FLAIR magnetic resonance.
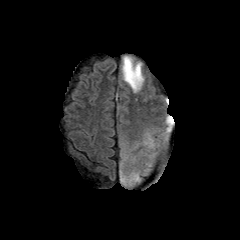
T1-weighted MR image.
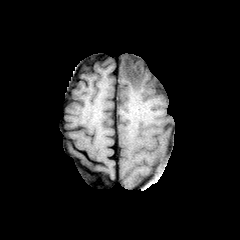
Post-contrast T1-weighted MR image.
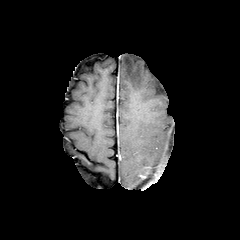
T2-weighted MRI.
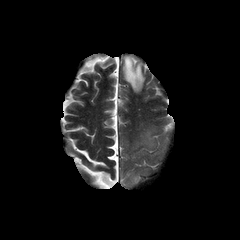
Brain
non-enhancing_tumor_core:
  - (129,70,137,79)
edema:
  - (121,55,144,91)